Slice 116 of 240; Computed tomography 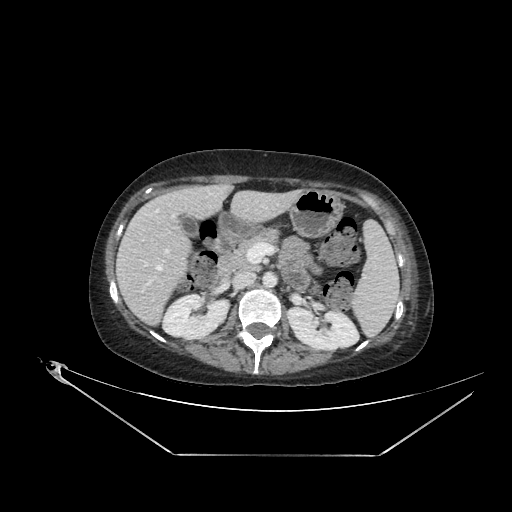

Liver — box=[115, 185, 230, 326].
Kidney — box=[163, 295, 228, 339]; box=[288, 308, 358, 349].